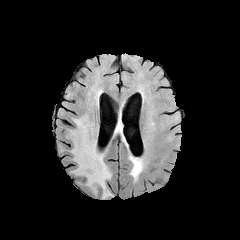
FLAIR magnetic resonance.
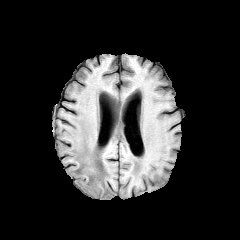
T1-weighted MRI.
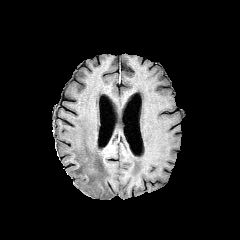
Post-contrast T1-weighted magnetic resonance of the same slice.
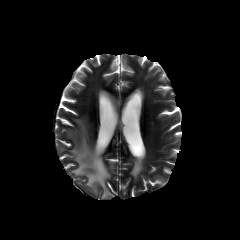
T2-weighted MRI of the same slice.
240x240. Head.
2 edema regions are located at [70, 119, 111, 196], [128, 155, 145, 181].